Slice 568/647. Abdomen. CT image. 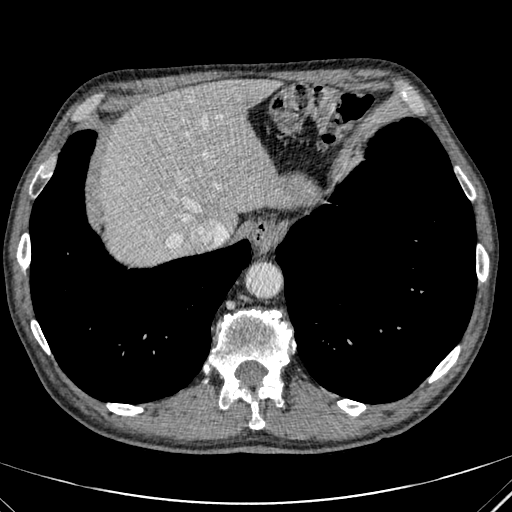 The liver appears at [99, 79, 281, 264].